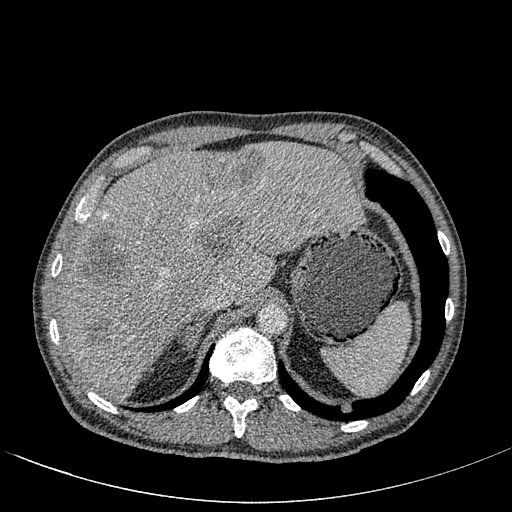 Liver, CT scan slice

The liver appears at box=[61, 140, 364, 400]. 4 liver lesion regions appear at box=[203, 150, 265, 188]; box=[201, 218, 246, 263]; box=[82, 231, 133, 287]; box=[88, 315, 111, 345].